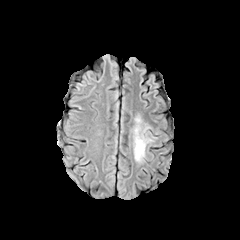
FLAIR MRI.
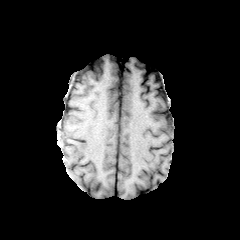
T1-weighted MRI.
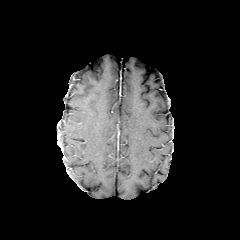
Post-contrast T1-weighted MR image.
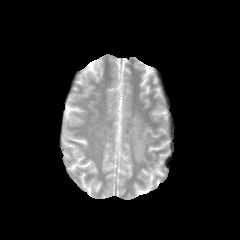
T2-weighted magnetic resonance.
The edema is bounded by bbox=[132, 118, 152, 161].